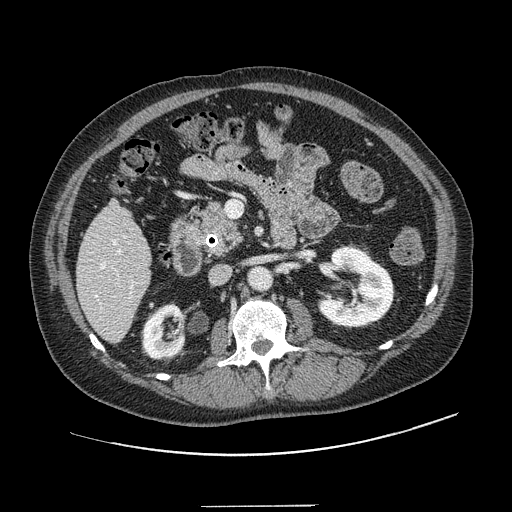
512x512 px, CT scan slice
Pancreas at bbox=[195, 202, 243, 254].